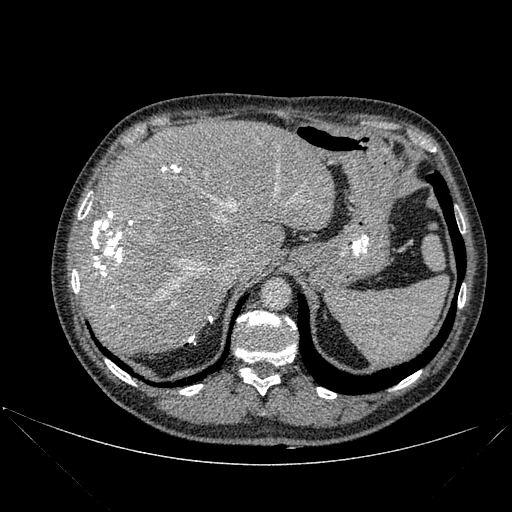
Abdomen, CT scan slice

liver:
  - 79:121:335:353
bone:
  - 235:311:295:365
  - 71:270:79:293
  - 180:384:202:395
  - 78:199:91:219
  - 395:370:421:389
  - 240:368:280:395
  - 458:288:465:307
  - 105:359:134:384
  - 317:387:336:398
lung:
  - 232:296:246:320
  - 298:172:465:394
  - 98:344:125:368
  - 181:354:226:384